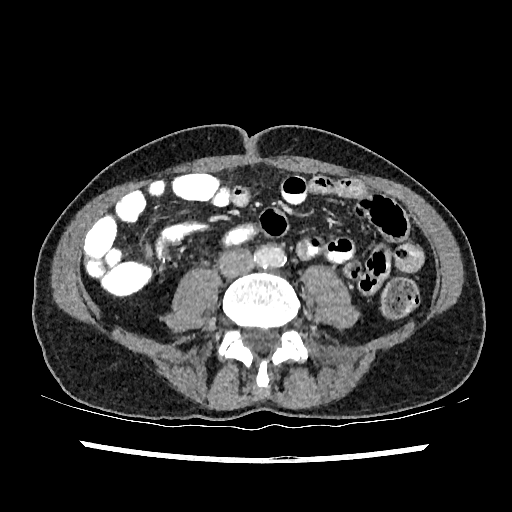
CT scan slice

Liver: bounding box (146,244,152,256).